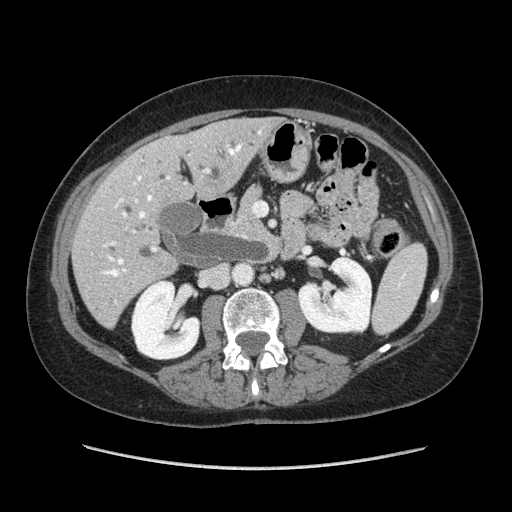
CT slice; Abdomen
The pancreas is bounded by (231, 181, 267, 240).